CT. 512x512 px. Slice 376/391.
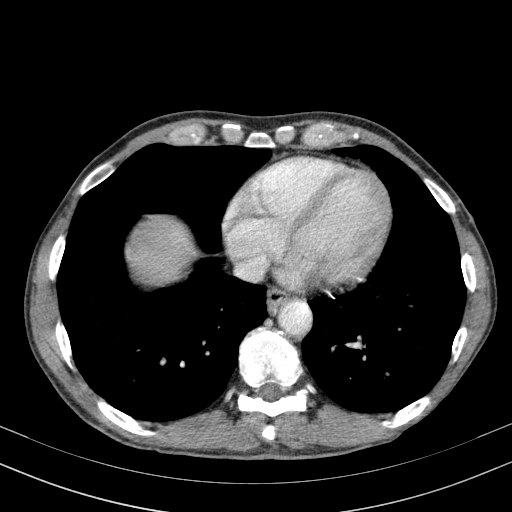 Liver: (x1=126, y1=216, x2=197, y2=285).